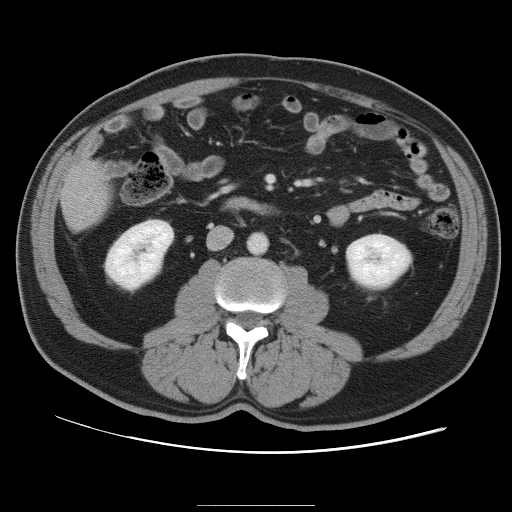
CT; 512x512 px

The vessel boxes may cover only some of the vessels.
The hepatic vessel appears at 90, 189, 91, 190.